Head, 240x240 px
FLAIR MR image.
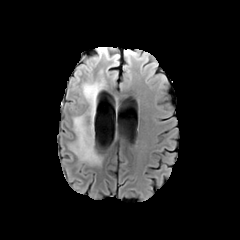
T1-weighted MRI.
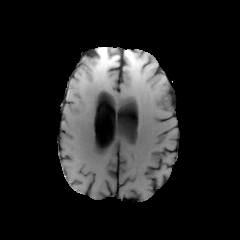
Post-contrast T1-weighted magnetic resonance.
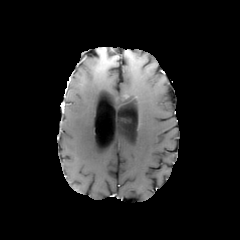
T2-weighted MR.
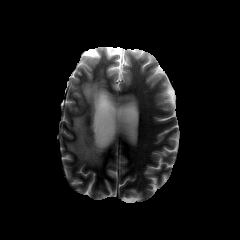
2 edema regions are located at box(124, 50, 140, 77); box(70, 56, 117, 164). 2 non-enhancing tumor core regions appear at box(97, 48, 117, 69); box(95, 52, 105, 63). The enhancing tumor is bounded by box(97, 50, 107, 59).